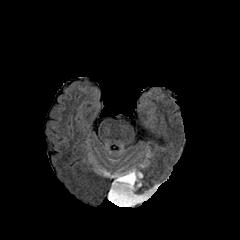
FLAIR MR image.
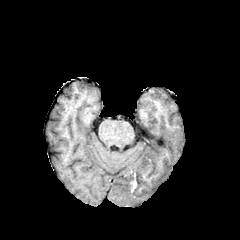
Same slice, T1-weighted MR.
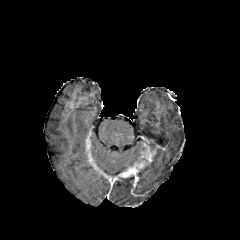
Same slice, post-contrast T1-weighted MRI.
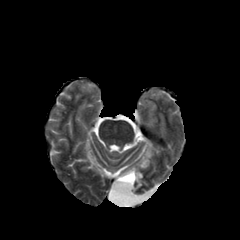
Same slice, T2-weighted magnetic resonance.
Head.
2 non-enhancing tumor core regions are bounded by (118,160,144,173), (104,169,143,196). The enhancing tumor appears at (115,167,138,184). 2 edema regions appear at (107,181,155,206), (104,165,129,175).